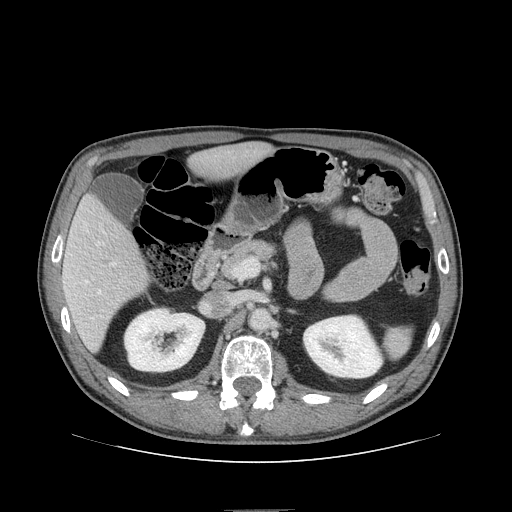
Abdomen, CT slice
Findings:
* pancreas: x1=223, y1=240, x2=274, y2=275